Slice 70/155. 240x240.
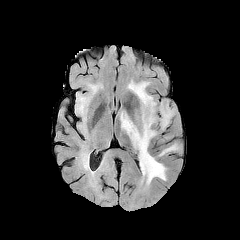
FLAIR magnetic resonance.
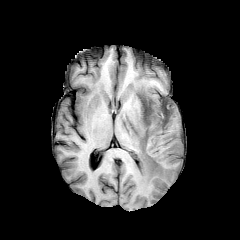
Same slice, T1-weighted MRI.
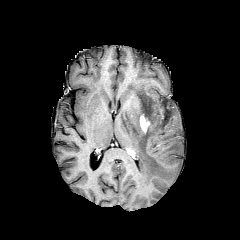
Same slice, post-contrast T1-weighted MR.
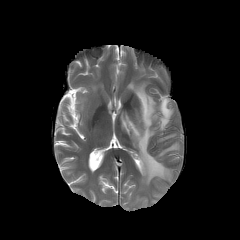
T2-weighted magnetic resonance.
Non-enhancing tumor core: bounding box 160, 104, 170, 125; 142, 101, 151, 121.
Enhancing tumor: bounding box 140, 114, 149, 132.
Edema: bounding box 120, 80, 179, 185.